Brain; Slice 58/155; 240x240 px; Field of view 240 mm wide, 1.00 mm slice spacing
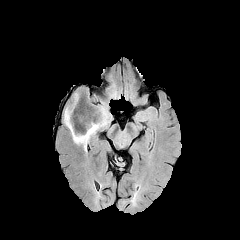
FLAIR MR.
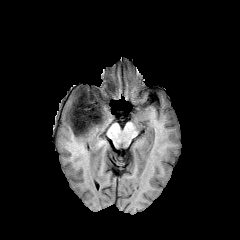
T1-weighted MR image of the same slice.
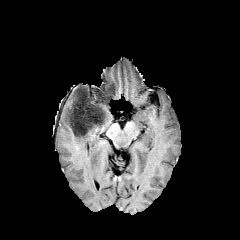
Post-contrast T1-weighted MR image of the same slice.
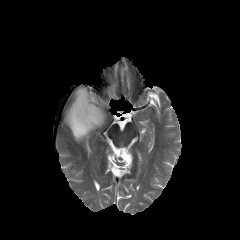
Same slice, T2-weighted magnetic resonance.
The non-enhancing tumor core is located at box(74, 98, 104, 135). The edema is located at box(64, 103, 109, 149).